FLAIR MR.
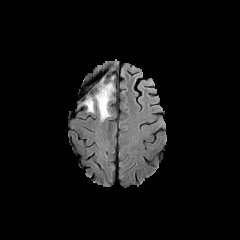
T1-weighted MRI.
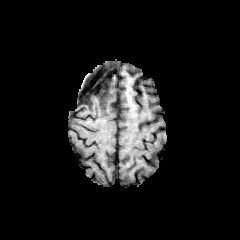
Post-contrast T1-weighted magnetic resonance.
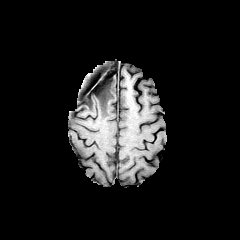
T2-weighted MRI.
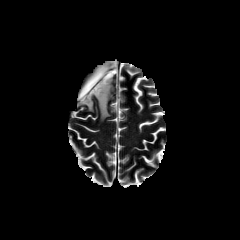
240x240 px
The non-enhancing tumor core lies within (84, 78, 107, 103). The edema is bounded by (81, 80, 113, 120).